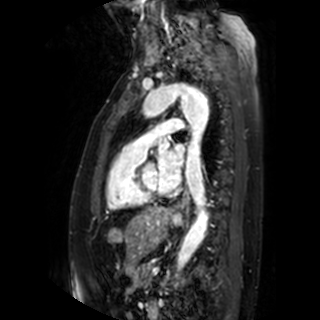

MR | 320x320
The left atrium appears at 159 144 183 190.